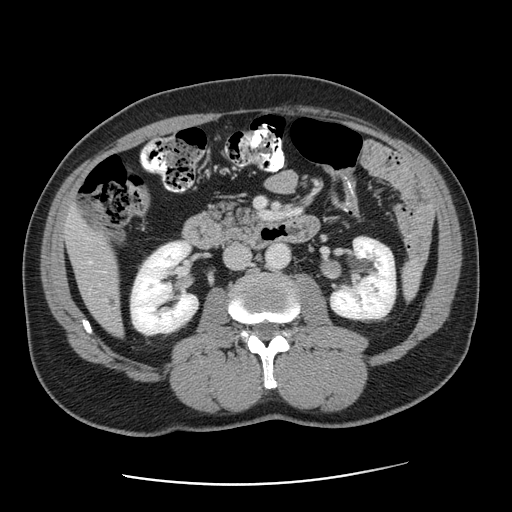
CT image

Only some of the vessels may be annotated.
liver tumor: 104 293 119 311